CT image | Field of view 469x469 mm | Slice index 45

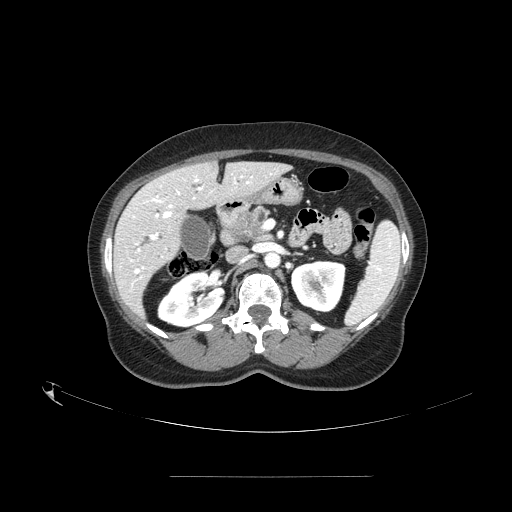 The pancreas is bounded by [237, 206, 271, 239]. The pancreatic tumor is at [239, 213, 257, 232].